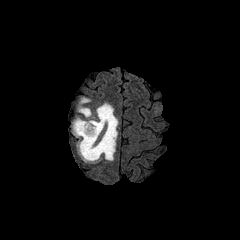
FLAIR magnetic resonance.
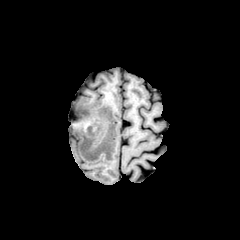
T1-weighted MR image of the same slice.
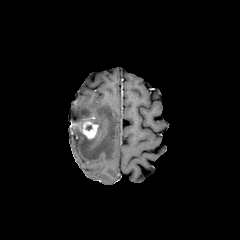
Post-contrast T1-weighted MR.
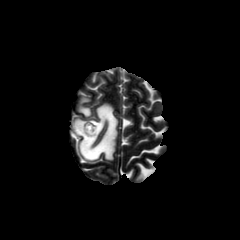
T2-weighted MR image.
Findings:
- enhancing tumor: (73, 120, 98, 139)
- non-enhancing tumor core: (74, 128, 96, 142)
- edema: (70, 97, 118, 163)